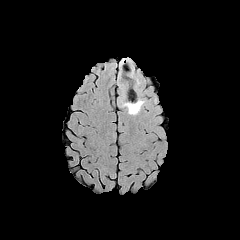
FLAIR MR.
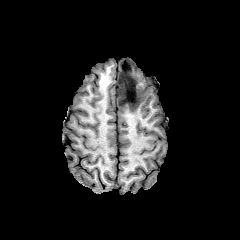
T1-weighted magnetic resonance of the same slice.
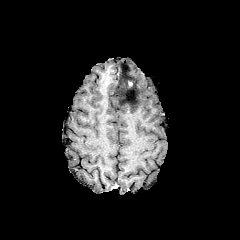
Post-contrast T1-weighted magnetic resonance of the same slice.
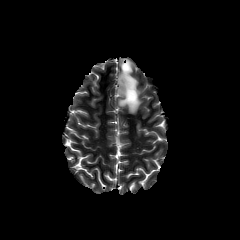
Same slice, T2-weighted magnetic resonance.
240x240.
2 edema regions appear at bbox=[117, 59, 144, 114]; bbox=[117, 72, 124, 89]. The non-enhancing tumor core is at bbox=[118, 71, 138, 104].